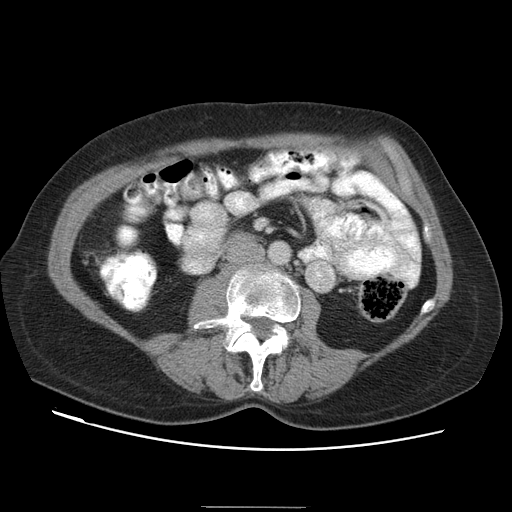 Image size 512x512 | Abdomen | CT scan slice

* pancreas: left=232, top=231, right=243, bottom=245; left=222, top=237, right=231, bottom=256